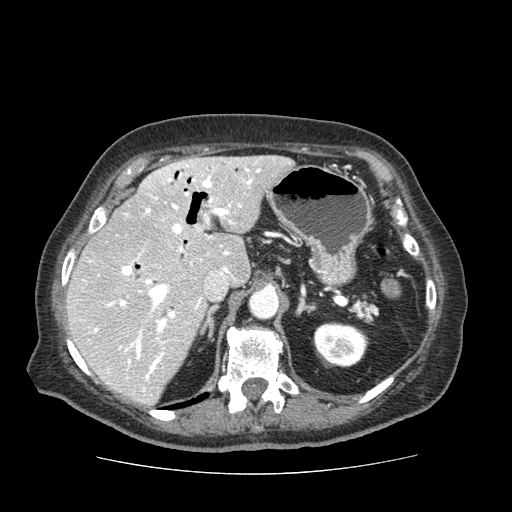

Abdomen; CT image
Pancreas: bounding box (352, 298, 375, 321).